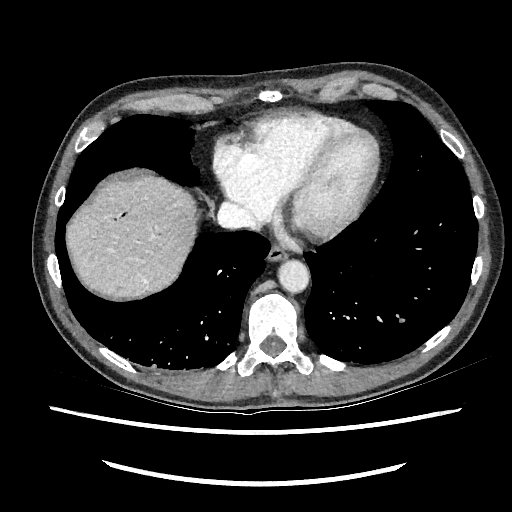

Computed tomography

Liver — <bbox>68, 177, 194, 297</bbox>.